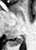
Hippocampus; MRI slice
The posterior hippocampus lies within <bbox>14, 37, 23, 43</bbox>.